CT image | 512x512
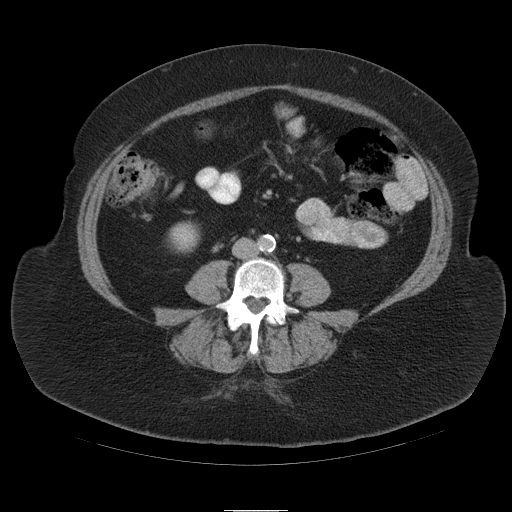 Colon tumor: bounding box (127,171,155,200).